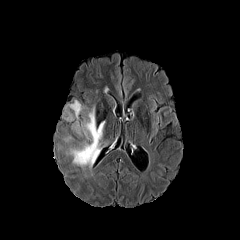
FLAIR MR image.
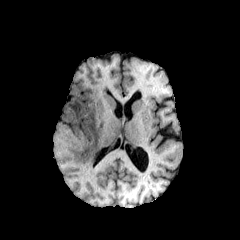
T1-weighted MR of the same slice.
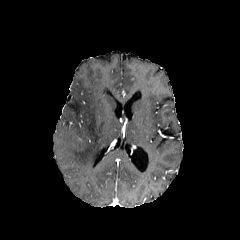
Post-contrast T1-weighted MR image.
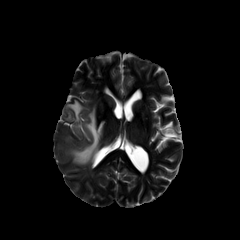
T2-weighted MRI.
Head
Edema = (x1=66, y1=100, x2=81, y2=117), (x1=70, y1=106, x2=105, y2=168).